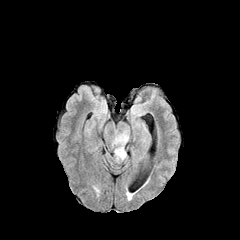
FLAIR MR image.
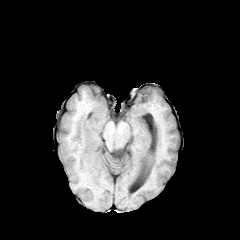
Same slice, T1-weighted MR image.
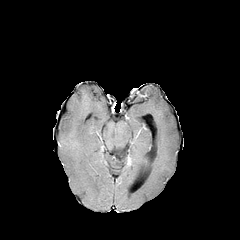
Post-contrast T1-weighted magnetic resonance.
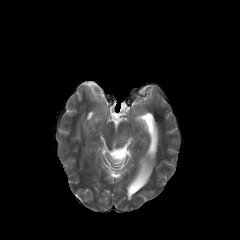
T2-weighted MR image.
240x240 px | Head
Edema at bbox=[112, 132, 131, 163].